Image size 512x512 | Computed tomography
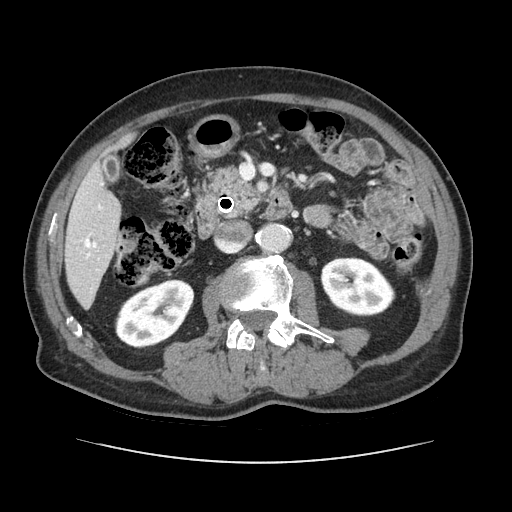 pancreas:
  - <bbox>212, 167, 259, 215</bbox>